Head
FLAIR MR image.
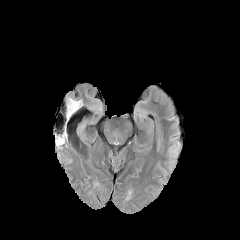
T1-weighted magnetic resonance.
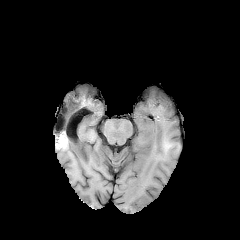
Post-contrast T1-weighted MRI.
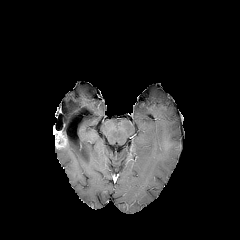
T2-weighted MRI.
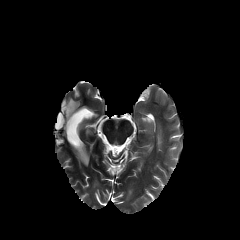
edema:
  - x1=66 y1=98 x2=82 y2=121